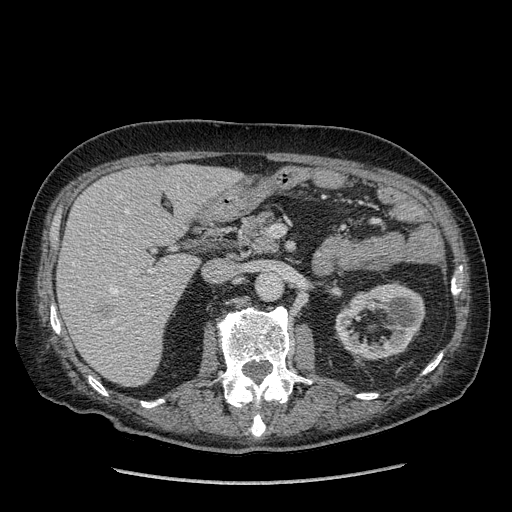

512x512, Computed tomography
Focal liver lesion = box=[92, 301, 115, 318].
Kidney = box=[335, 283, 424, 359].
Liver = box=[57, 164, 236, 386].